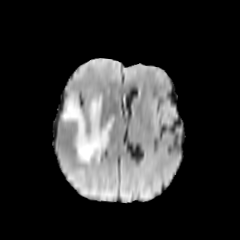
FLAIR MR.
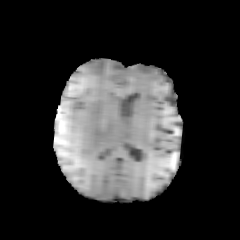
T1-weighted MR image.
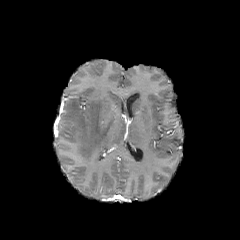
Post-contrast T1-weighted MRI.
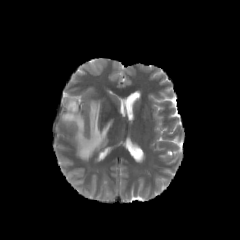
T2-weighted MR.
Head
The edema appears at (63, 96, 114, 164).